Image size 512x512. Slice index 98. CT image. Liver.
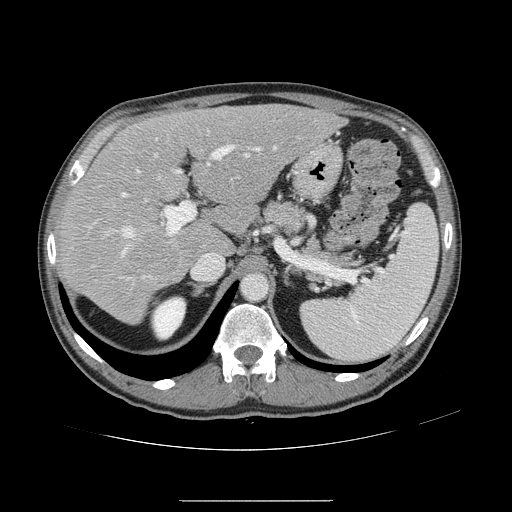
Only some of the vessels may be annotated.
Largest 15 of 18 hepatic vessel regions at [x1=121, y1=247, x2=127, y2=256], [x1=165, y1=202, x2=194, y2=234], [x1=207, y1=130, x2=209, y2=132], [x1=207, y1=162, x2=208, y2=164], [x1=174, y1=171, x2=177, y2=172], [x1=142, y1=275, x2=150, y2=278], [x1=120, y1=226, x2=134, y2=237], [x1=105, y1=230, x2=115, y2=235], [x1=255, y1=148, x2=260, y2=151], [x1=274, y1=146, x2=275, y2=149], [x1=213, y1=145, x2=232, y2=158], [x1=155, y1=154, x2=156, y2=156], [x1=121, y1=192, x2=126, y2=196], [x1=245, y1=154, x2=248, y2=157], [x1=128, y1=277, x2=131, y2=278].
Liver tumor at [x1=132, y1=239, x2=177, y2=272].